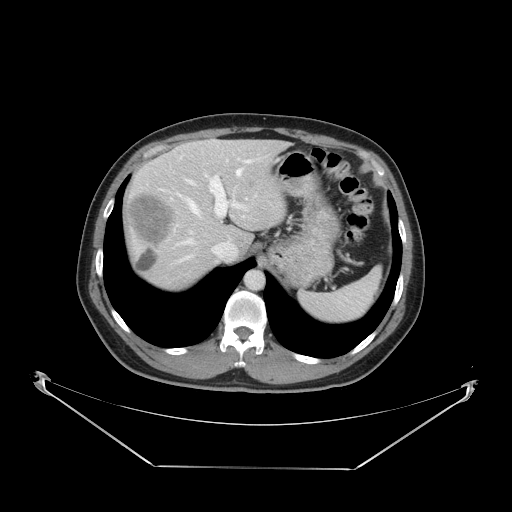
CT slice

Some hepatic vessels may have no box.
The liver tumor is bounded by l=129, t=196, r=174, b=245. 6 hepatic vessel regions are located at l=186, t=199, r=199, b=212; l=180, t=229, r=201, b=260; l=185, t=178, r=195, b=185; l=226, t=201, r=247, b=210; l=203, t=170, r=211, b=182; l=237, t=170, r=240, b=175.